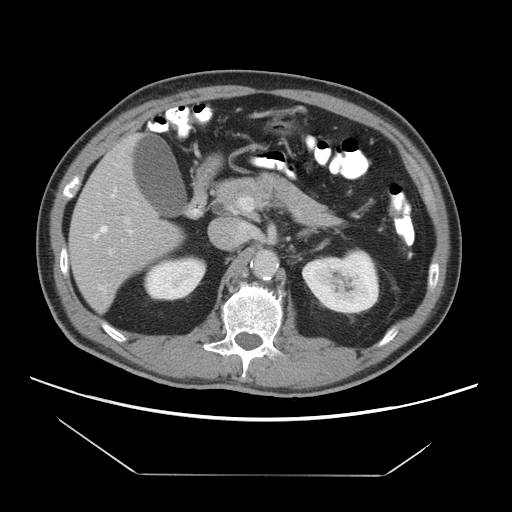
Abdomen. CT scan slice.

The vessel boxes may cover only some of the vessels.
Segmented structures:
- hepatic vessel: (111, 188, 115, 198), (128, 230, 132, 233), (124, 217, 129, 223), (114, 164, 118, 166), (93, 226, 106, 239), (121, 239, 123, 240), (126, 138, 131, 143), (98, 284, 108, 293), (109, 249, 112, 254), (133, 202, 136, 205)